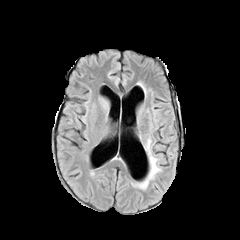
FLAIR MRI.
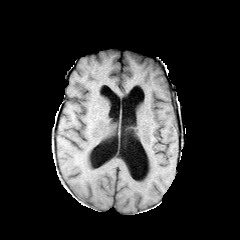
Same slice, T1-weighted MR image.
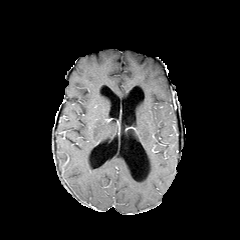
Same slice, post-contrast T1-weighted MR.
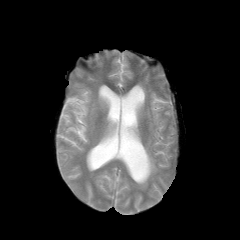
T2-weighted magnetic resonance of the same slice.
Head. 240x240 px.
- edema: [151, 106, 158, 118], [131, 135, 161, 189]